FLAIR MR.
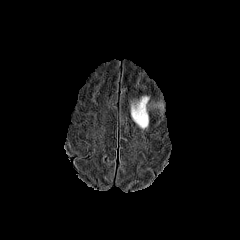
T1-weighted MR.
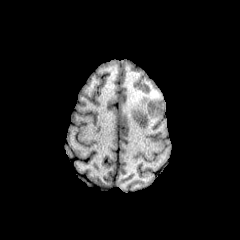
Post-contrast T1-weighted MR image.
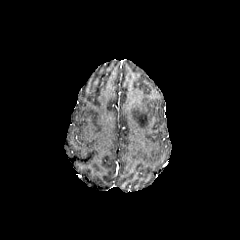
T2-weighted magnetic resonance.
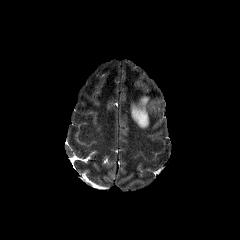
Brain
Edema — region(131, 96, 149, 128).